Slice index 50. 240x240 px.
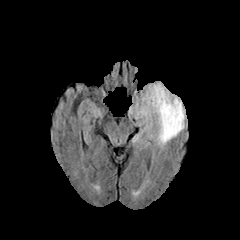
FLAIR MR.
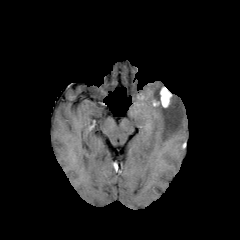
Same slice, T1-weighted MRI.
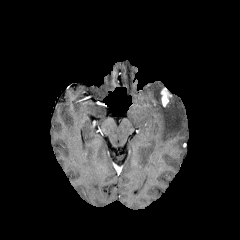
Post-contrast T1-weighted MR image.
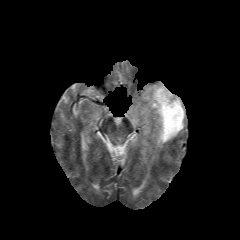
T2-weighted magnetic resonance.
Segmented structures:
* edema: 135,82,186,147
* enhancing tumor: 161,87,171,107